CT slice | 512x512 | Slice 216/260

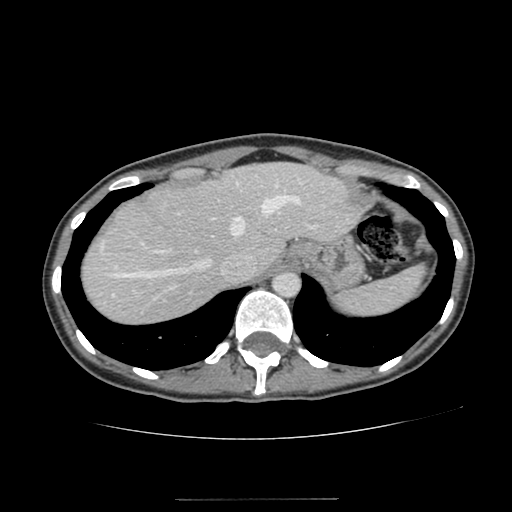

Segmented structures:
- liver: bbox=[82, 163, 361, 326]